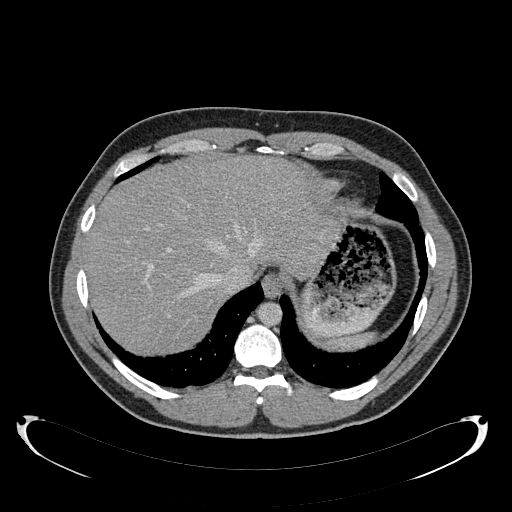

Computed tomography; Liver
Liver — [x1=84, y1=156, x2=337, y2=352].